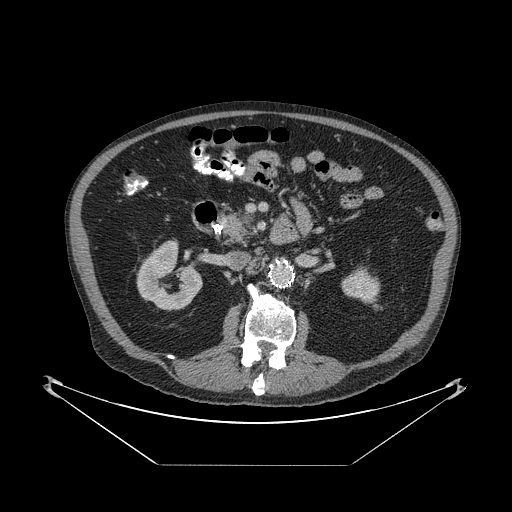
Image size 512x512; CT slice

pancreas:
  - (x1=219, y1=209, x2=254, y2=243)